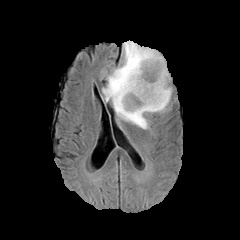
FLAIR MR image.
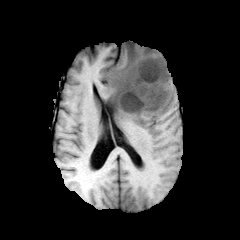
Same slice, T1-weighted magnetic resonance.
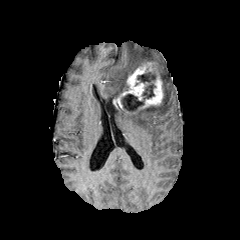
Post-contrast T1-weighted magnetic resonance of the same slice.
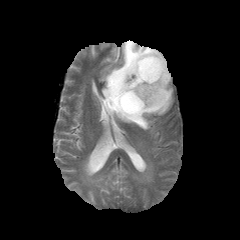
T2-weighted MR image of the same slice.
Findings:
• non-enhancing tumor core: region(121, 72, 155, 111)
• edema: region(102, 40, 173, 129)
• enhancing tumor: region(113, 62, 163, 111)